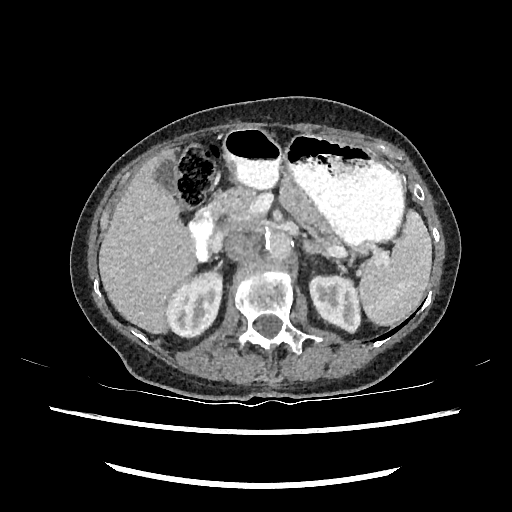

Liver, CT, 512x512

liver: (99, 149, 195, 332) | kidney: (310, 277, 359, 329), (167, 274, 221, 336)